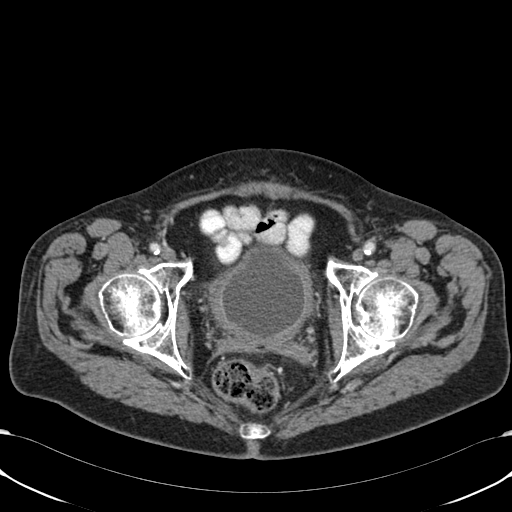

CT
The urinary bladder is located at left=223, top=250, right=303, bottom=336.